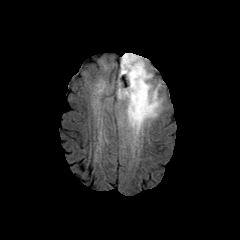
FLAIR MR image.
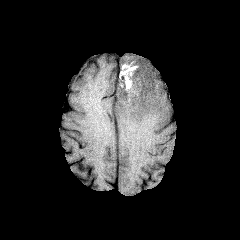
T1-weighted magnetic resonance.
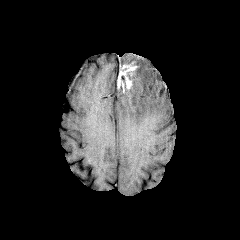
Post-contrast T1-weighted MR.
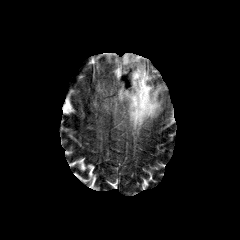
Same slice, T2-weighted MR.
Image size 240x240
The enhancing tumor is at rect(117, 63, 136, 87). 2 edema regions are located at rect(117, 53, 165, 143); rect(97, 82, 104, 92). 2 non-enhancing tumor core regions appear at rect(120, 56, 139, 66); rect(120, 68, 138, 86).